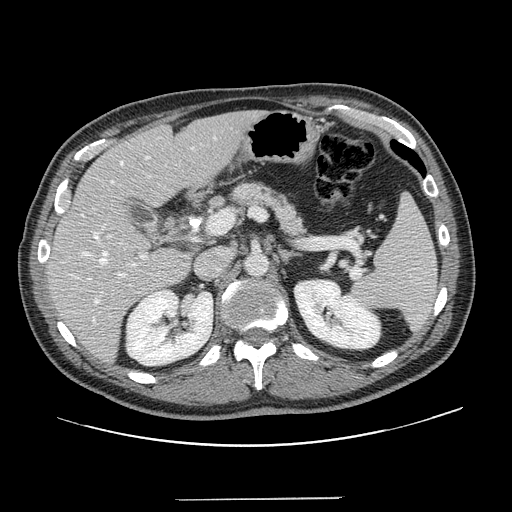

CT image
{"pancreas": ["box(226, 178, 310, 241)", "box(184, 223, 204, 253)"]}